Abdomen | CT scan slice | Slice 18 of 135

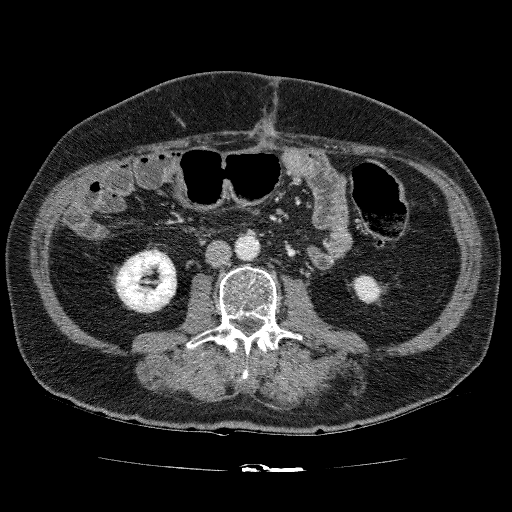
Kidney — [354,276,381,303], [115,250,176,312].